512x512 | CT | Slice 36/343
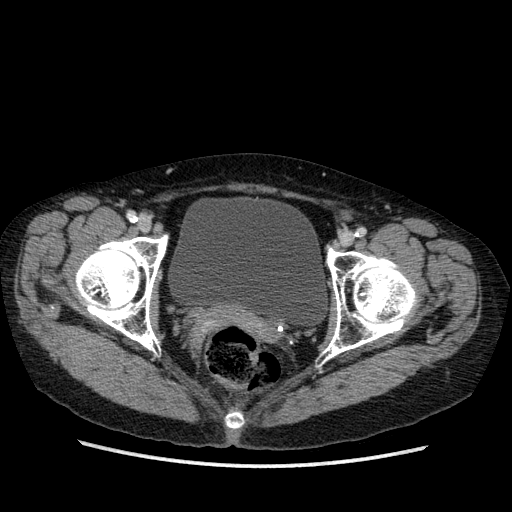
Urinary bladder = (168, 196, 329, 326).